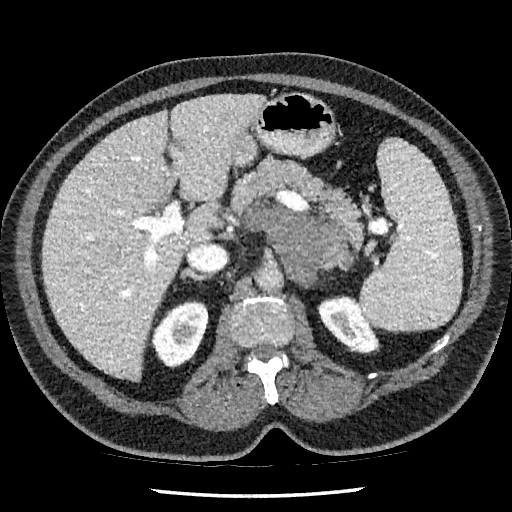

Computed tomography; Liver
* focal liver lesion: bbox(172, 139, 183, 149)
* liver: bbox(43, 95, 265, 380)
* kidney: bbox(319, 297, 377, 351); bbox(153, 303, 207, 365)